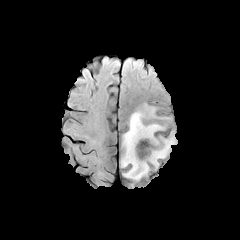
FLAIR MRI.
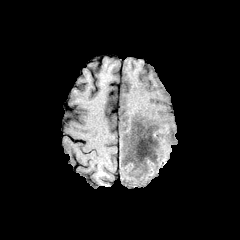
T1-weighted MRI of the same slice.
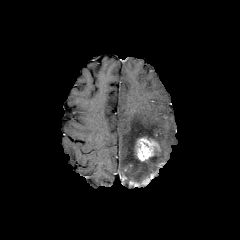
Same slice, post-contrast T1-weighted MRI.
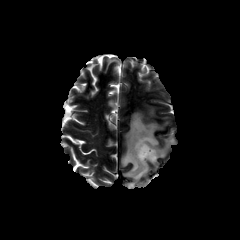
T2-weighted magnetic resonance.
Image size 240x240
The enhancing tumor is located at [x1=136, y1=138, x2=159, y2=160]. The non-enhancing tumor core lies within [x1=134, y1=136, x2=158, y2=162]. 2 edema regions appear at [x1=148, y1=131, x2=176, y2=168], [x1=122, y1=112, x2=161, y2=181].